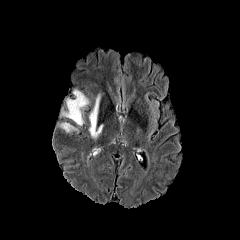
FLAIR magnetic resonance.
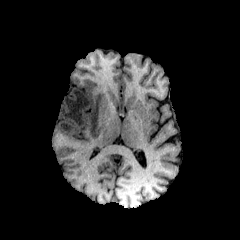
Same slice, T1-weighted MR image.
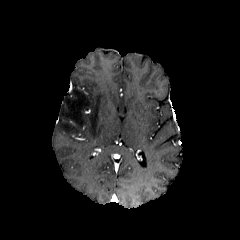
Post-contrast T1-weighted magnetic resonance.
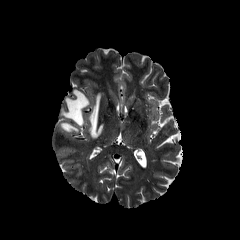
T2-weighted MRI of the same slice.
Brain.
Edema at bbox=[61, 123, 76, 131]; bbox=[89, 95, 103, 138]; bbox=[63, 90, 88, 125].